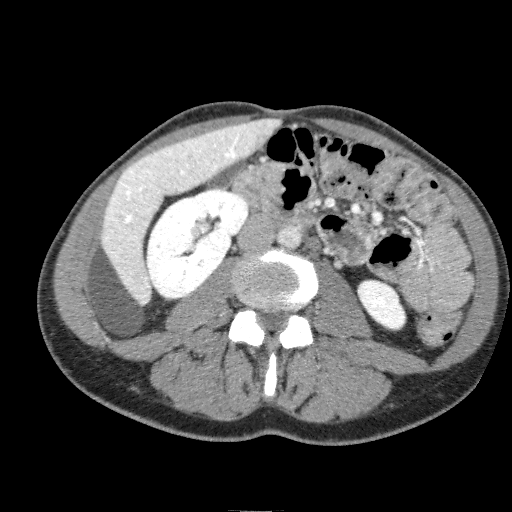
Abdomen, Computed tomography
* kidney: box(147, 190, 247, 297); box(358, 281, 404, 327)
* liver: box(101, 118, 281, 304)